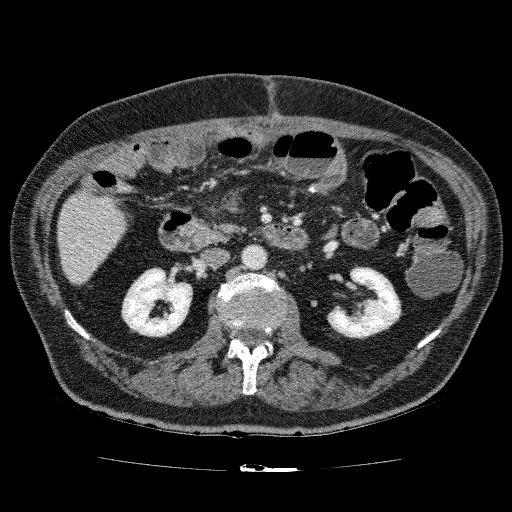
Computed tomography.

2 kidney regions are located at {"x1": 328, "y1": 267, "x2": 400, "y2": 337}, {"x1": 122, "y1": 268, "x2": 192, "y2": 336}. The liver is bounded by {"x1": 57, "y1": 191, "x2": 127, "y2": 286}.